FLAIR MR image.
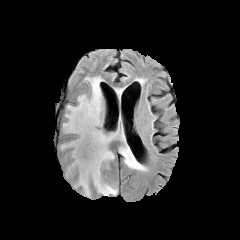
T1-weighted MRI.
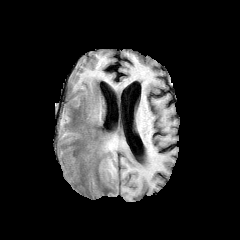
Post-contrast T1-weighted MR.
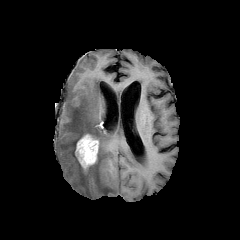
T2-weighted MRI.
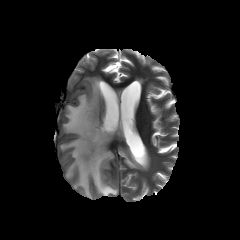
Enhancing tumor: 75:134:99:170.
Edema: 61:76:125:197, 118:144:138:168.